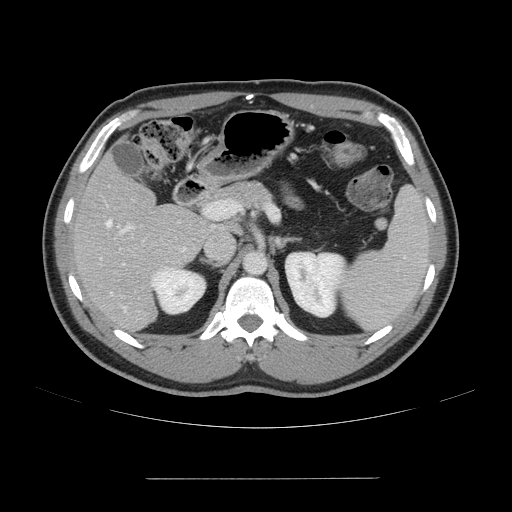 Liver | CT slice

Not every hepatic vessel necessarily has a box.
Hepatic vessel at left=110, top=293, right=112, bottom=295; left=118, top=224, right=131, bottom=233; left=123, top=306, right=126, bottom=312; left=106, top=220, right=111, bottom=226; left=122, top=263, right=124, bottom=264.